FLAIR MRI.
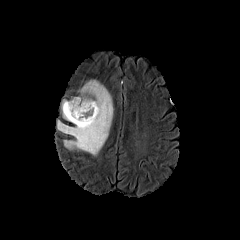
T1-weighted MR.
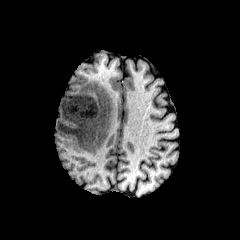
Post-contrast T1-weighted MR image.
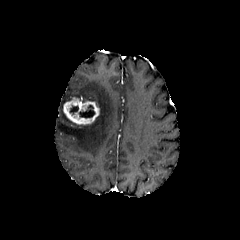
T2-weighted magnetic resonance.
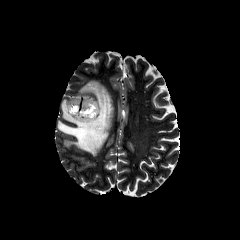
3 non-enhancing tumor core regions appear at 69,105,78,113; 79,104,94,118; 82,96,95,102. The edema lies within 57,79,114,158. The enhancing tumor is at 63,97,99,127.